512x512 px. Computed tomography. 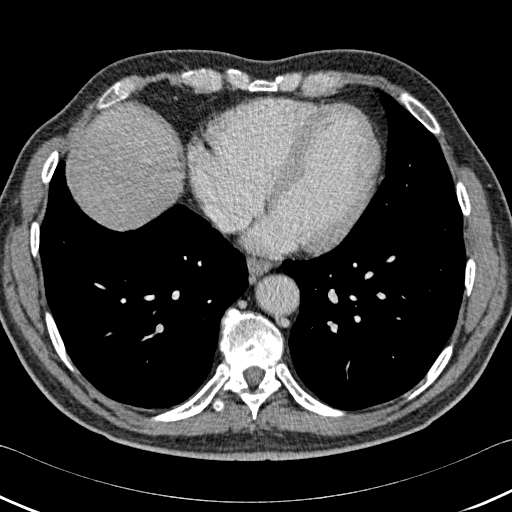 {"lung": ["region(273, 88, 466, 410)", "region(39, 159, 248, 408)"], "liver": ["region(81, 112, 171, 230)"], "bone": ["region(214, 400, 223, 410)", "region(42, 151, 57, 183)", "region(401, 93, 439, 133)", "region(408, 346, 451, 399)", "region(30, 222, 39, 256)", "region(152, 309, 343, 421)", "region(98, 82, 128, 107)", "region(241, 75, 286, 91)", "region(457, 182, 470, 215)", "region(46, 313, 73, 370)", "region(465, 259, 475, 295)"]}